Head; Slice 545/552; CT scan slice 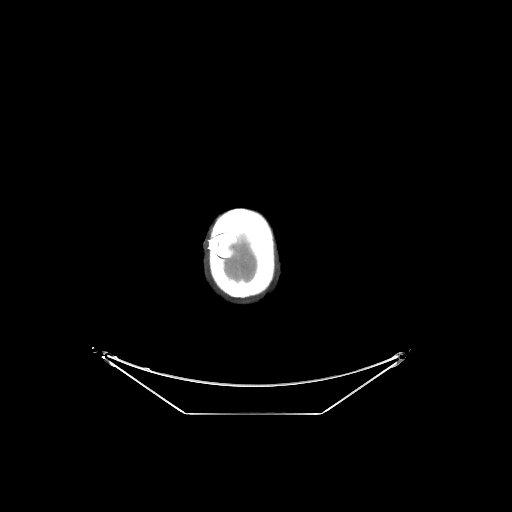

<segmentation>
  <brain>[222, 242, 256, 281]</brain>
</segmentation>